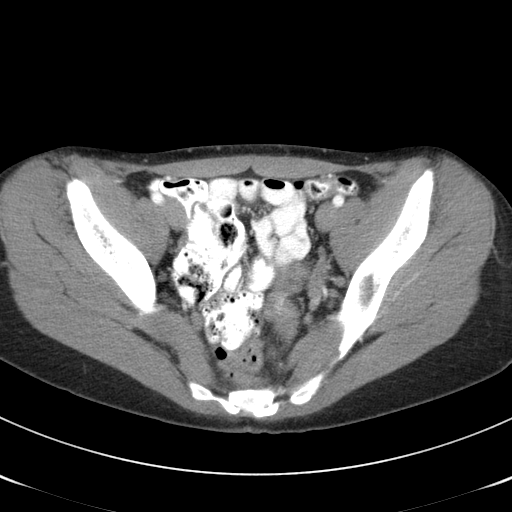

CT scan slice
Colon tumor: 308,260,325,297; 265,264,306,335.